512x512 px, Computed tomography, Abdomen

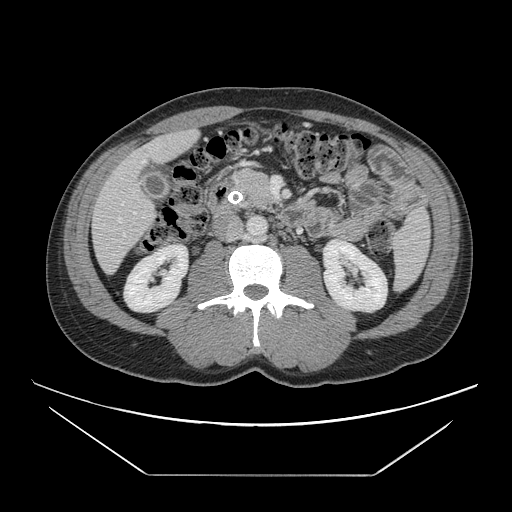
<segmentation>
  <pancreas><bbox>232, 170, 269, 208</bbox></pancreas>
</segmentation>